CT scan slice | Slice index 75 | 512x512 px
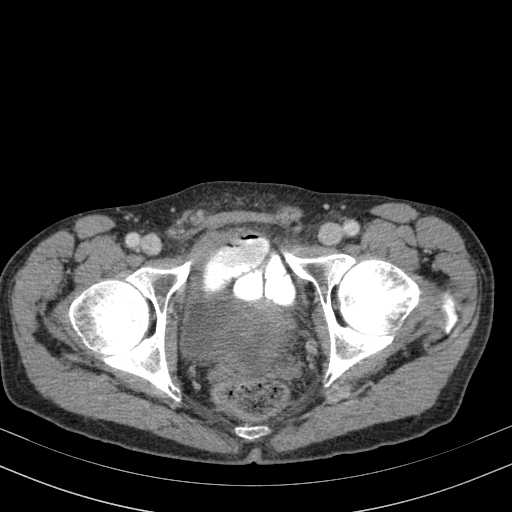 Urinary bladder: 191 234 218 265, 175 281 287 374.